CT; Abdomen
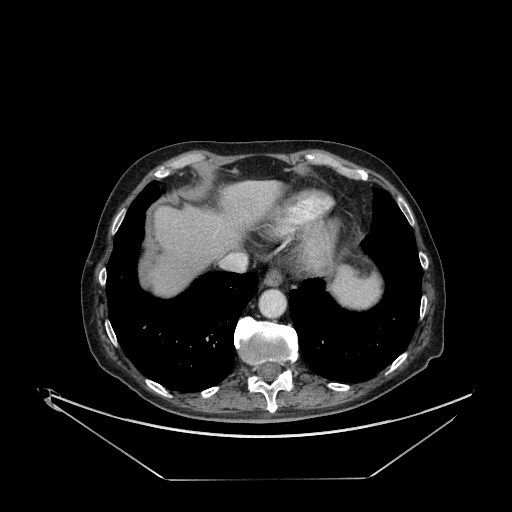 {
  "liver": [
    "(152, 181, 280, 294)"
  ]
}